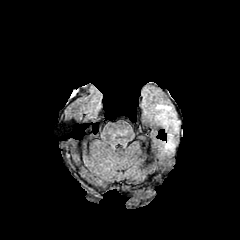
FLAIR MR.
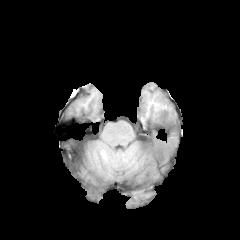
Same slice, T1-weighted magnetic resonance.
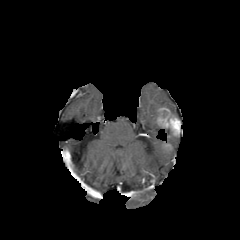
Post-contrast T1-weighted MR image.
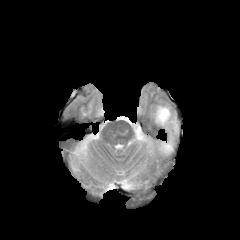
T2-weighted MRI.
240x240 px. Brain.
Edema — [x1=153, y1=101, x2=173, y2=120].
Enhancing tumor — [x1=154, y1=107, x2=181, y2=155].